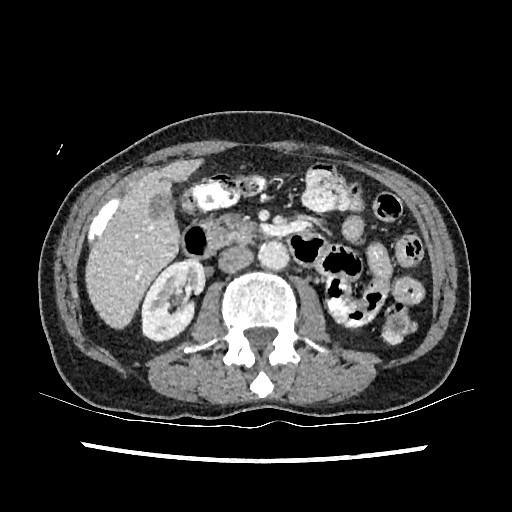 CT image. The liver lesion appears at [148, 191, 172, 220]. The kidney is at [142, 260, 204, 340]. The liver appears at [87, 159, 201, 326].